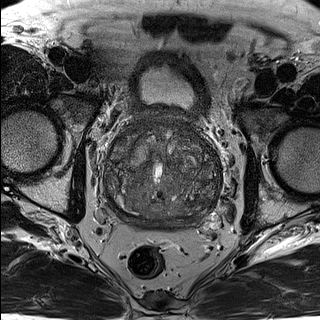
T2-weighted MR image.
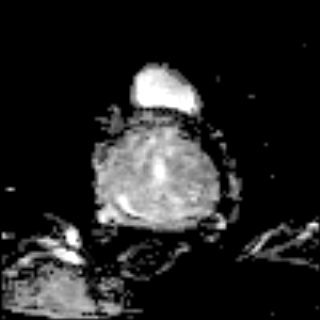
Same slice, ADC magnetic resonance.
Pelvis; Image size 320x320
The prostate transition zone is bounded by {"x1": 107, "y1": 127, "x2": 218, "y2": 219}. The prostate peripheral zone is bounded by {"x1": 108, "y1": 197, "x2": 215, "y2": 226}.